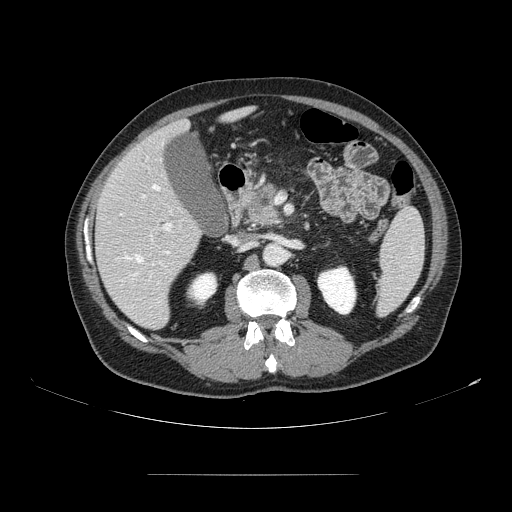

CT scan slice
pancreas: x1=246 y1=182 x2=281 y2=225